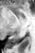

MR, Medial temporal lobe

Posterior hippocampus at (6, 33, 19, 46).